512x512 px, Slice 22/40, Field of view 389 mm wide, 5.00 mm slice spacing, Abdomen, CT image
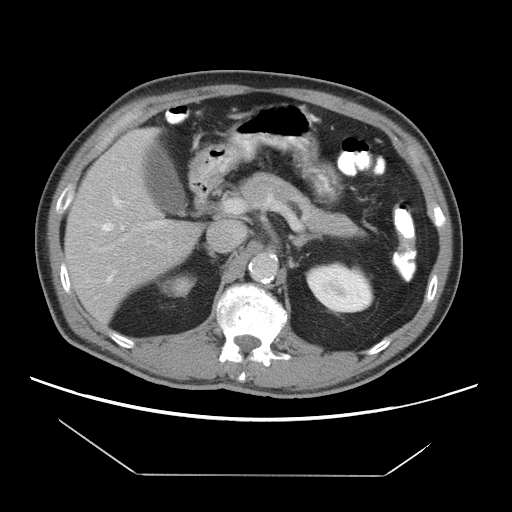

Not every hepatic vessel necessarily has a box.
Hepatic vessel: bounding box box=[147, 241, 155, 243]; box=[106, 270, 116, 283]; box=[113, 197, 123, 207]; box=[120, 226, 123, 228]; box=[99, 246, 113, 251]; box=[143, 221, 166, 228]; box=[121, 239, 123, 241]; box=[102, 223, 112, 230]; box=[139, 132, 149, 137]; box=[168, 243, 170, 245].